Slice index 246; CT slice 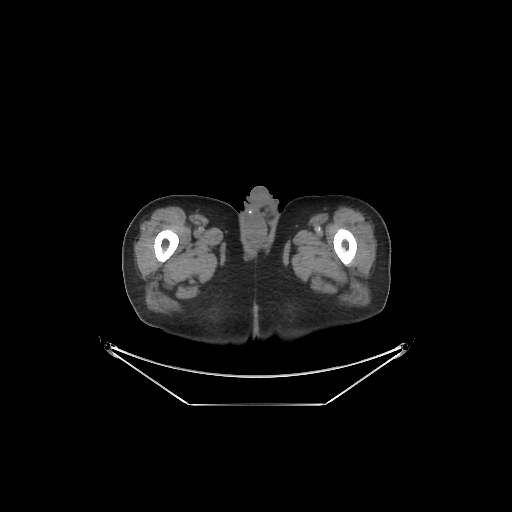 2 bone regions appear at (left=154, top=228, right=178, bottom=262), (left=333, top=228, right=356, bottom=265).